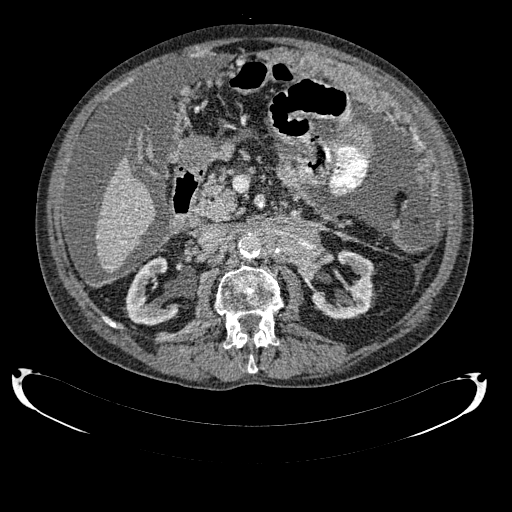 Abdomen, CT scan slice
{"kidney": ["bbox=[311, 251, 373, 318]", "bbox=[126, 257, 177, 324]"], "liver": ["bbox=[95, 155, 154, 272]"]}